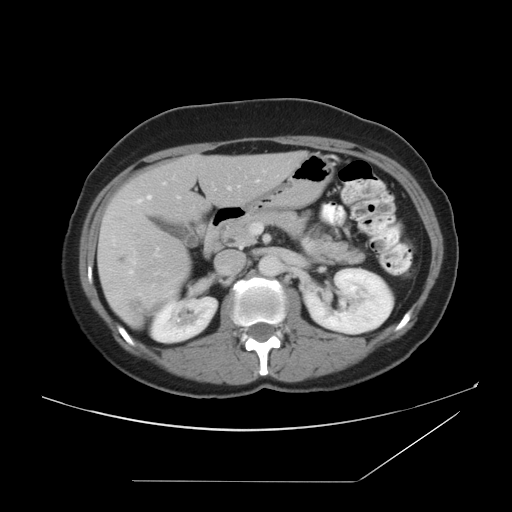 Computed tomography. Image size 512x512.

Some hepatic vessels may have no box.
liver tumor: 130, 301, 145, 314 | hepatic vessel: 238, 185, 239, 187; 137, 199, 141, 203; 139, 293, 140, 294; 177, 196, 179, 198; 154, 253, 158, 256; 227, 186, 230, 189; 256, 179, 258, 181; 147, 195, 151, 199; 129, 257, 136, 263; 163, 182, 165, 184; 129, 270, 132, 273